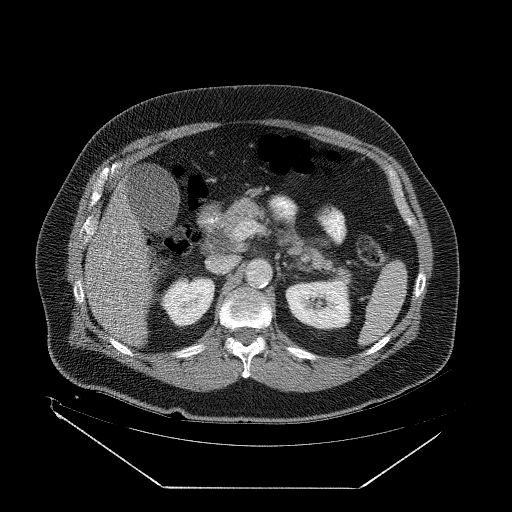 Image size 512x512; CT

Annotated regions:
• pancreas: x1=276 y1=229 x2=352 y2=283, x1=221 y1=196 x2=270 y2=234